Field of view 240x240 mm
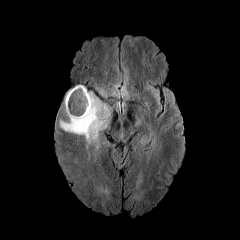
FLAIR MR image.
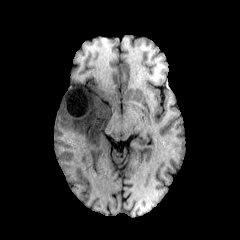
Same slice, T1-weighted MRI.
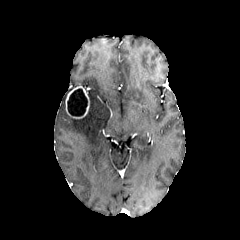
Post-contrast T1-weighted magnetic resonance.
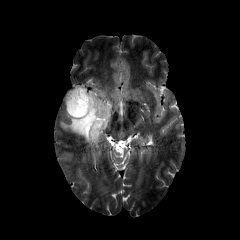
T2-weighted MR image.
Edema: left=96, top=88, right=107, bottom=100; left=58, top=92, right=110, bottom=151.
Enhancing tumor: left=65, top=86, right=89, bottom=118.
Non-enhancing tumor core: left=67, top=88, right=87, bottom=116.